FLAIR MR image.
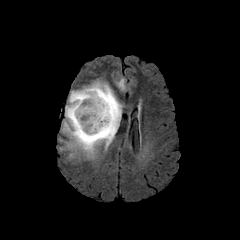
T1-weighted magnetic resonance.
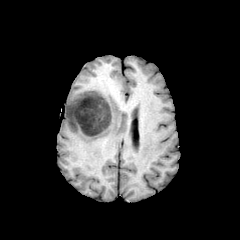
Post-contrast T1-weighted MR.
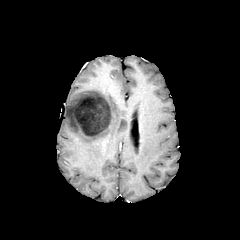
T2-weighted MR.
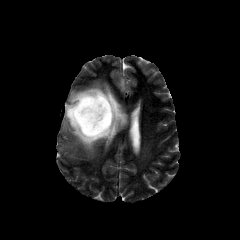
Head
Edema at region(62, 85, 119, 156); region(110, 104, 122, 139).
Non-enhancing tumor core at region(68, 93, 113, 143); region(87, 83, 113, 96).